FLAIR MRI.
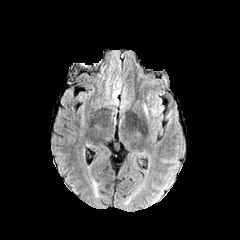
T1-weighted magnetic resonance.
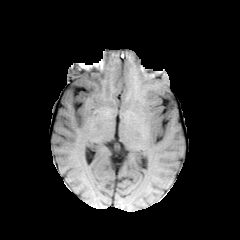
Post-contrast T1-weighted MRI.
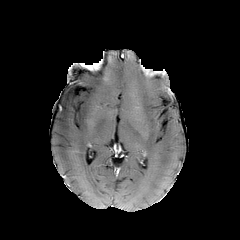
T2-weighted MR image.
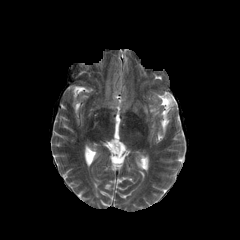
Head
edema: l=142, t=93, r=164, b=125